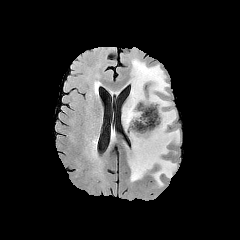
FLAIR MR image.
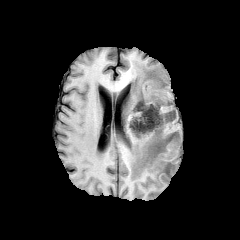
Same slice, T1-weighted MRI.
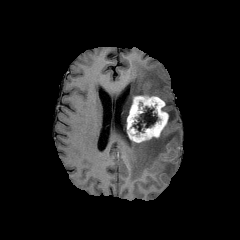
Post-contrast T1-weighted MR image.
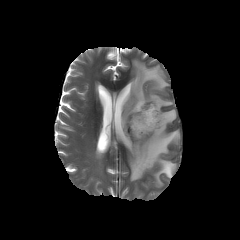
Same slice, T2-weighted MRI.
Brain
2 edema regions appear at {"x1": 122, "y1": 60, "x2": 171, "y2": 130}, {"x1": 128, "y1": 106, "x2": 179, "y2": 185}. The enhancing tumor is bounded by {"x1": 127, "y1": 95, "x2": 168, "y2": 142}. 3 non-enhancing tumor core regions appear at {"x1": 124, "y1": 112, "x2": 131, "y2": 139}, {"x1": 152, "y1": 141, "x2": 163, "y2": 156}, {"x1": 129, "y1": 106, "x2": 159, "y2": 134}.